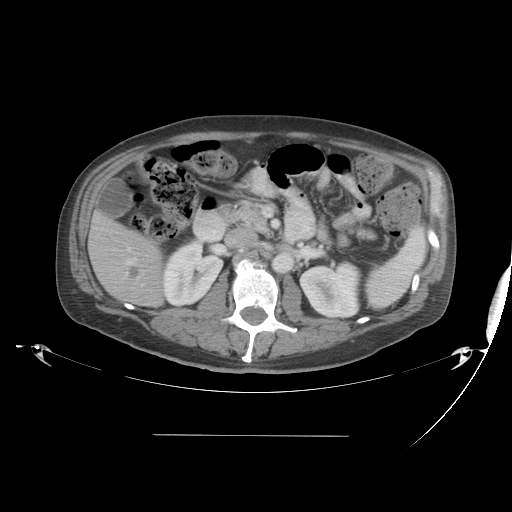 Liver. CT scan slice.
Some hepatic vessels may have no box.
{
  "hepatic_vessel": [
    "[125, 258, 136, 264]",
    "[123, 272, 127, 278]"
  ],
  "liver_tumor": [
    "[128, 267, 138, 278]"
  ]
}